Image width 335 mm. 512x512 px. CT slice.
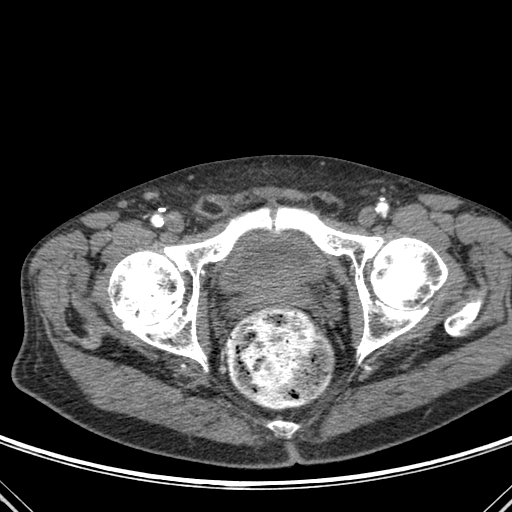 Bone: bounding box <box>108,207,447,370</box>, <box>267,420,299,436</box>, <box>445,299,481,335</box>.